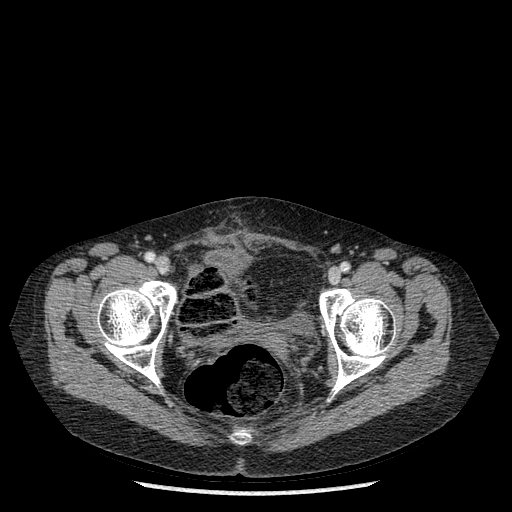
CT slice

Bone at (230,430,251,444), (319,289,395,396), (96,279,176,387).